Slice 81/155, Field of view 240 mm wide, 1.00 mm slice spacing, Brain
FLAIR MR image.
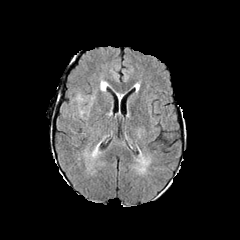
T1-weighted MRI.
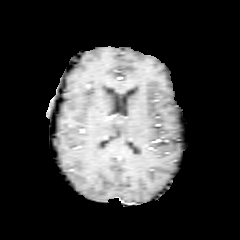
Post-contrast T1-weighted magnetic resonance.
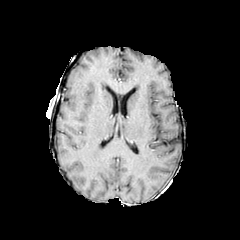
T2-weighted MR image.
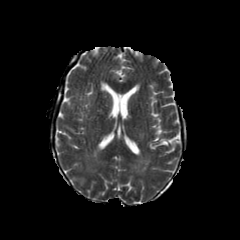
edema: 85 141 101 158